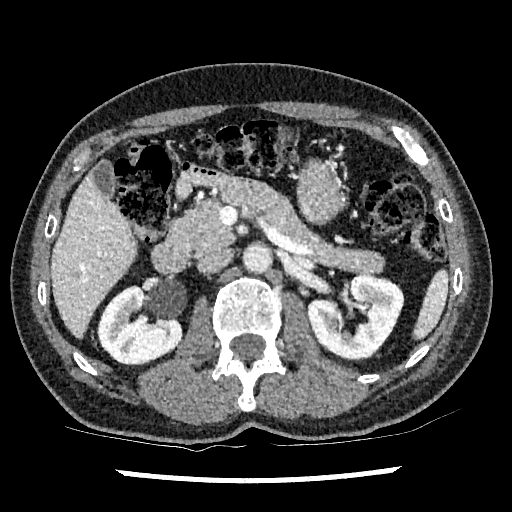 Abdomen, CT image
The liver is located at [51,169,136,338]. 2 kidney regions are bounded by [99,288,181,363], [309,275,402,357].